Abdomen | Slice 23/43 | 512x512 px | CT image 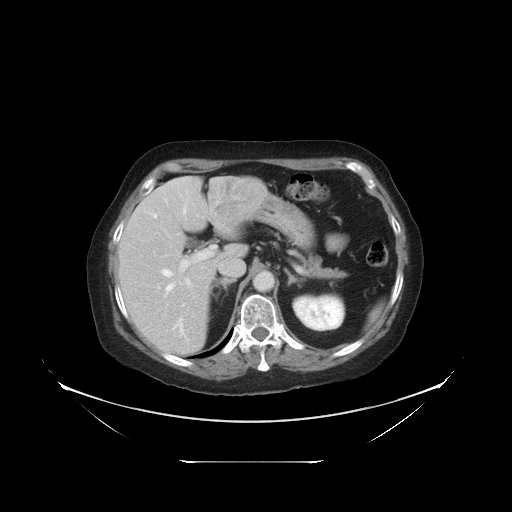 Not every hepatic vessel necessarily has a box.
hepatic_vessel:
  - <box>164,199,166,200</box>
  - <box>164,282,175,296</box>
  - <box>185,278,190,285</box>
  - <box>182,303,185,305</box>
  - <box>183,203,186,213</box>
  - <box>157,285,159,288</box>
  - <box>220,259,242,275</box>
  - <box>161,269,172,276</box>
  - <box>207,245,215,251</box>
  - <box>179,260,188,270</box>
  - <box>172,318,185,337</box>
  - <box>193,255,205,261</box>
  - <box>148,212,156,217</box>
liver_tumor:
  - <box>216,179,264,218</box>